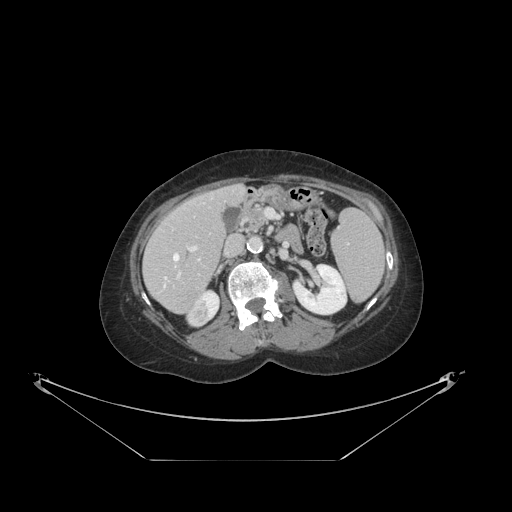

512x512, Liver, CT
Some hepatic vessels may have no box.
4 hepatic vessel regions appear at [188, 247, 195, 251], [164, 278, 167, 281], [173, 254, 178, 260], [178, 272, 180, 276].